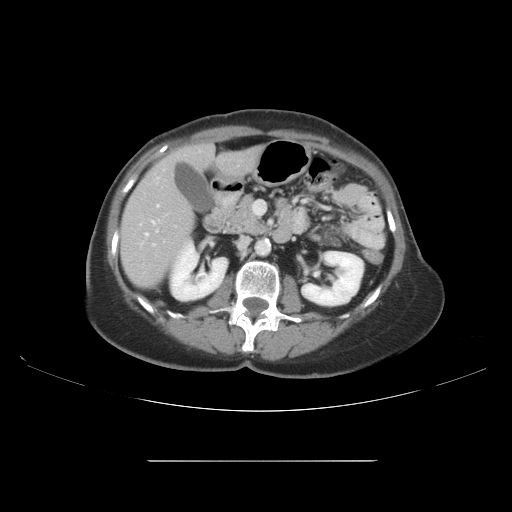 512x512 px | CT
Pancreas: bounding box x1=223, y1=194, x2=268, y2=236.